CT, Slice index 50 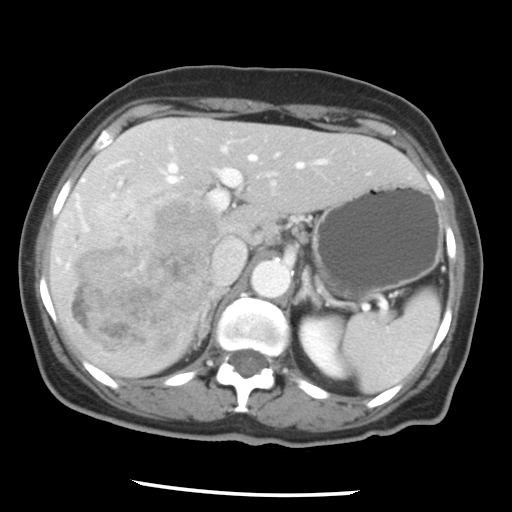
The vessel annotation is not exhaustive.
liver_tumor:
  - [69,187,217,358]
hepatic_vessel:
  - [216,240,243,283]
  - [316,159,324,163]
  - [224,148,225,150]
  - [216,165,240,184]
  - [161,160,181,183]
  - [82,178,86,182]
  - [62,238,63,242]
  - [296,162,304,167]
  - [169,144,173,151]
  - [248,153,257,160]
  - [209,191,226,209]